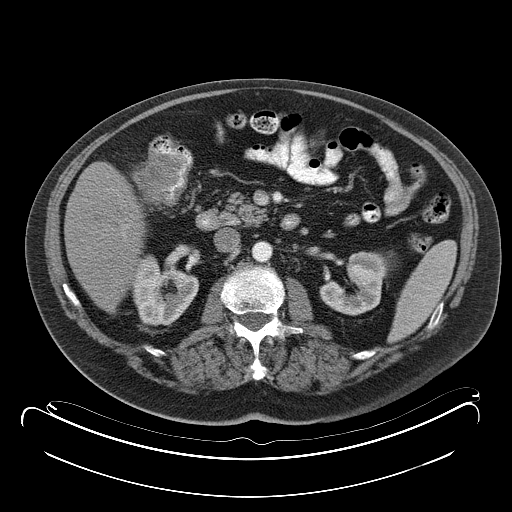 CT; Image size 512x512

Annotated regions:
• colon tumor: (133, 154, 185, 202)